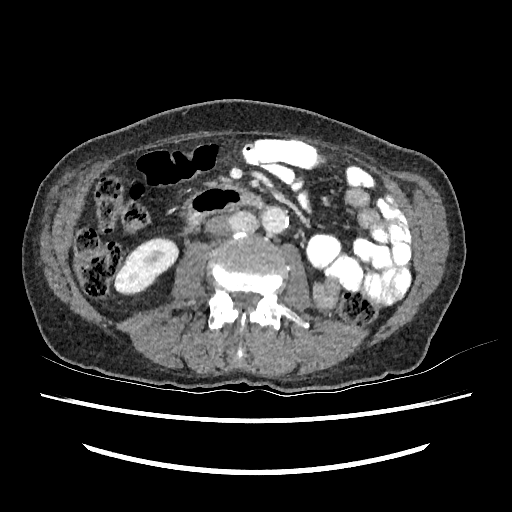 Abdomen | CT image
Kidney: bbox(115, 239, 177, 292).